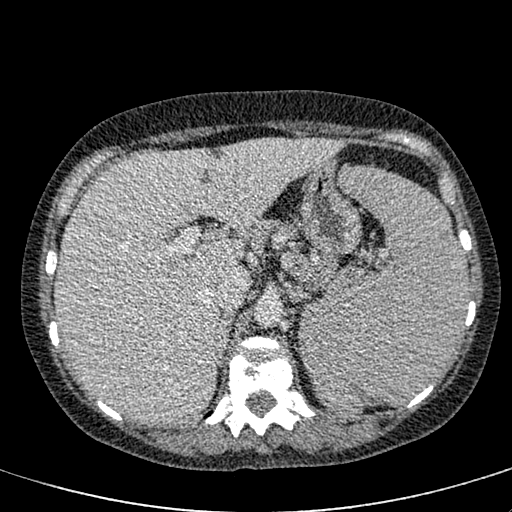 CT slice
Liver: bounding box bbox(57, 139, 344, 422).